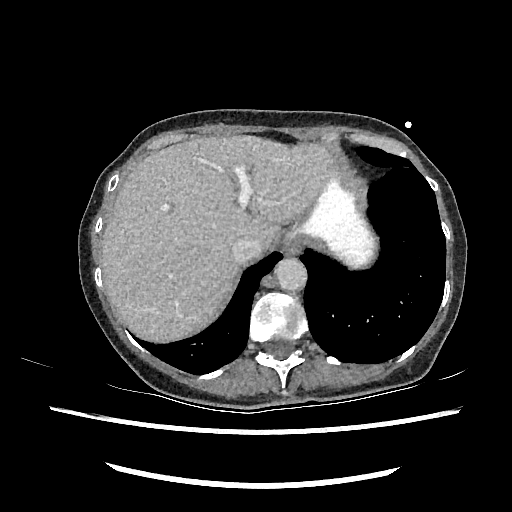

Computed tomography
liver:
  - [103,136,331,339]